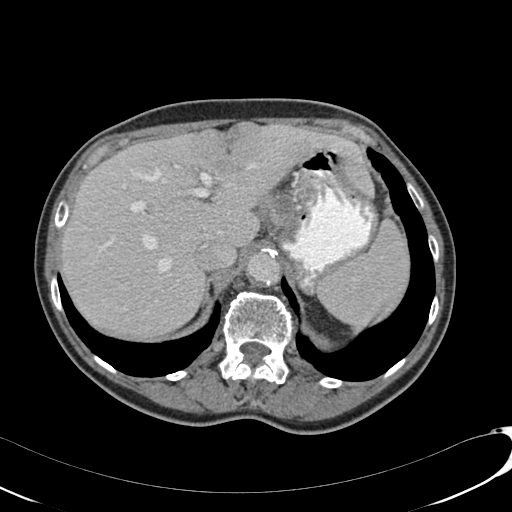
Computed tomography
The liver is located at (left=63, top=123, right=373, bottom=336). The focal liver lesion lies within (left=200, top=123, right=262, bottom=174).